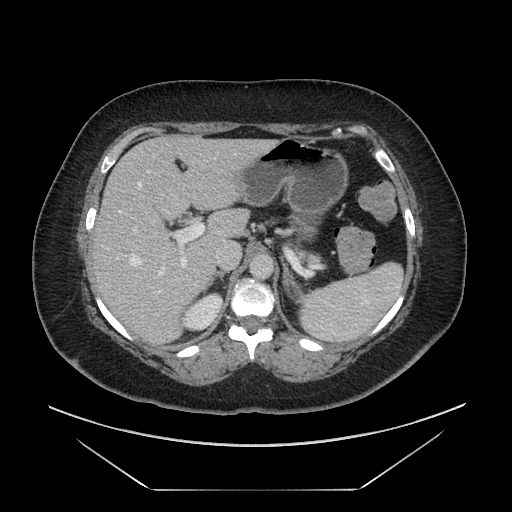

CT image.

pancreas: <box>297,249,318,265</box>